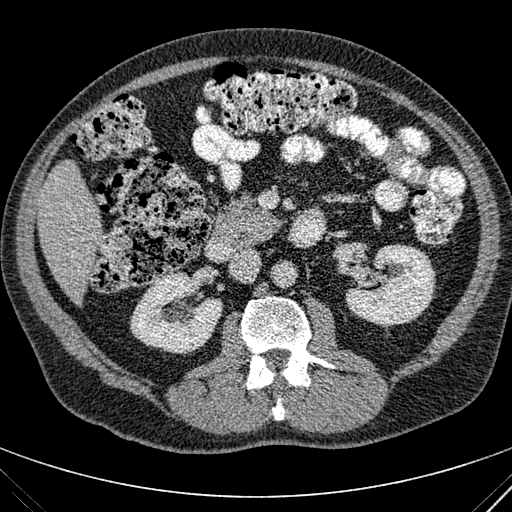 Computed tomography

liver:
  - x1=37, y1=161, x2=101, y2=305
kidney:
  - x1=348, y1=243, x2=366, y2=262
  - x1=340, y1=244, x2=434, y2=325
  - x1=131, y1=271, x2=221, y2=352